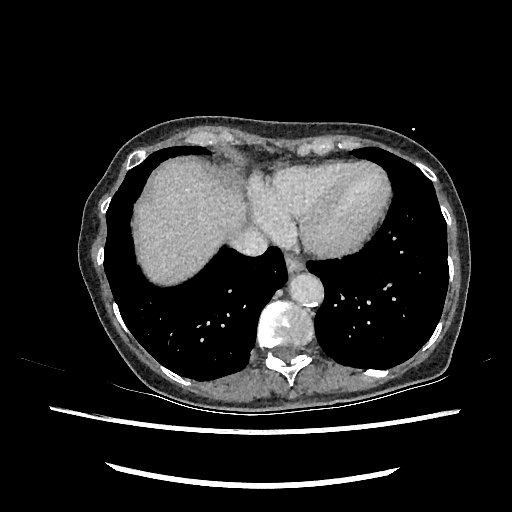

Image size 512x512. CT. Abdomen.
The liver is at bbox(137, 162, 244, 283).